Computed tomography.
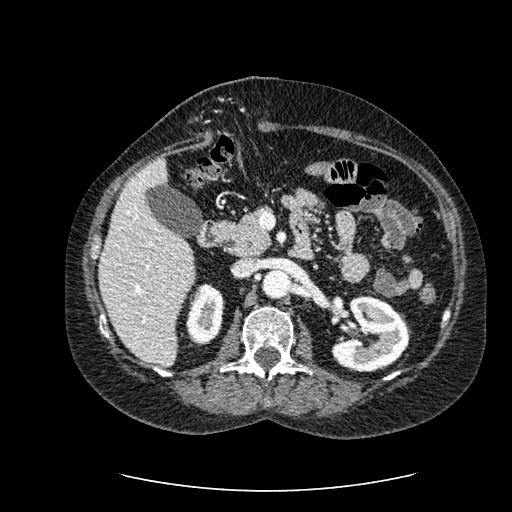

Kidney at x1=328, y1=297, x2=408, y2=370; x1=187, y1=284, x2=222, y2=343.
Liver at x1=98, y1=157, x2=195, y2=365.